FLAIR MR.
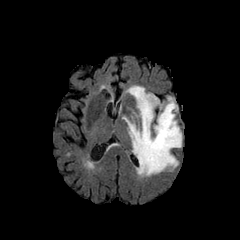
T1-weighted MR image.
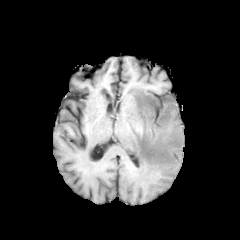
Post-contrast T1-weighted magnetic resonance.
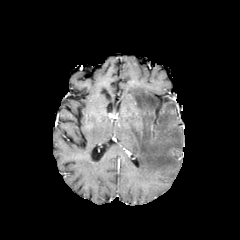
T2-weighted MR.
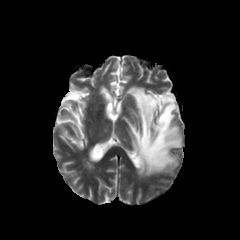
The edema lies within <bbox>122, 85, 182, 176</bbox>.